Slice index 74. Image size 240x240.
FLAIR MR.
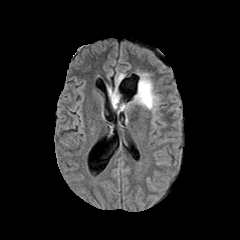
T1-weighted MRI.
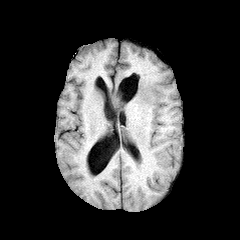
Post-contrast T1-weighted magnetic resonance.
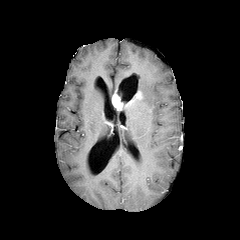
T2-weighted MR image.
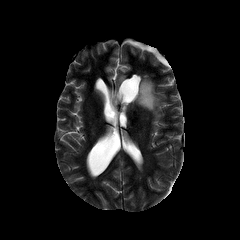
<segmentation>
  <enhancing_tumor>l=112, t=92, r=128, b=109</enhancing_tumor>
  <edema>l=118, t=74, r=160, b=112; l=116, t=90, r=135, b=102; l=108, t=73, r=123, b=103</edema>
</segmentation>